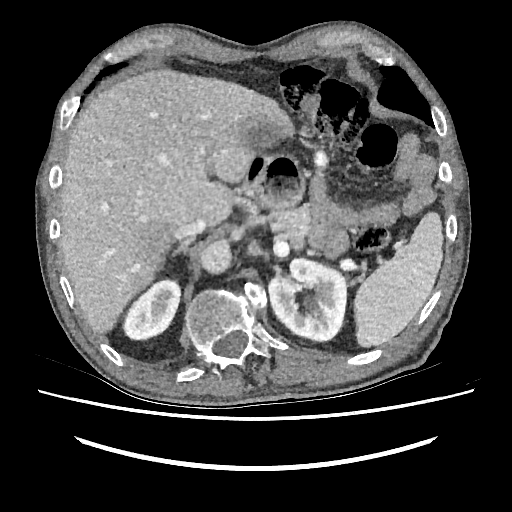
Liver, CT slice
2 kidney regions are located at (x1=125, y1=280, x2=180, y2=339), (x1=269, y1=259, x2=346, y2=340). The liver appears at (x1=60, y1=69, x2=294, y2=332). 2 focal liver lesion regions are located at (x1=243, y1=119, x2=283, y2=153), (x1=142, y1=223, x2=169, y2=257).